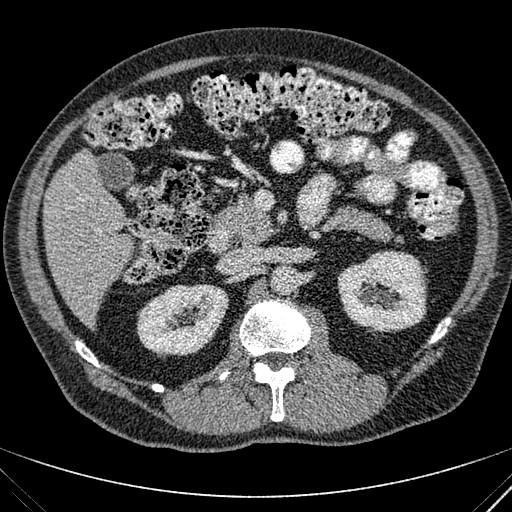
Computed tomography; 512x512
• kidney: 338:251:425:331, 137:285:228:354
• liver: 44:151:134:327